Liver; CT slice; Field of view 339 mm wide, 0.80 mm slice spacing 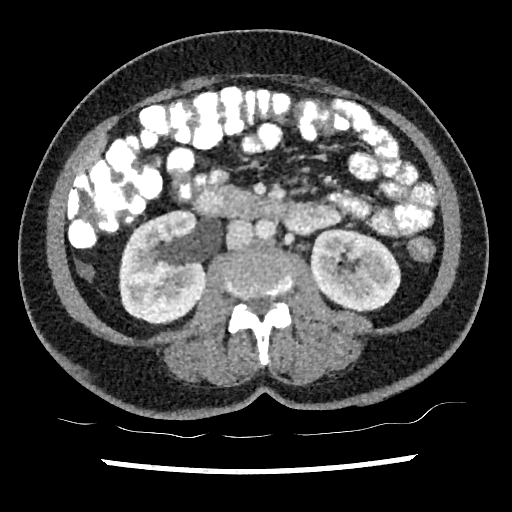 * kidney: bbox=[312, 230, 399, 310]; bbox=[120, 212, 205, 322]
* liver: bbox=[82, 137, 105, 171]